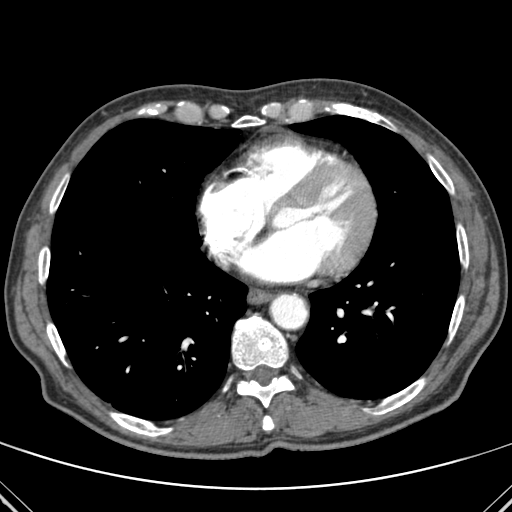
CT scan slice

2 lung regions are located at box(47, 119, 247, 419); box(290, 115, 459, 398). 14 bone regions appear at box(449, 295, 464, 339); box(46, 323, 67, 365); box(325, 103, 389, 122); box(372, 378, 425, 414); box(237, 376, 294, 407); box(262, 415, 273, 430); box(429, 156, 453, 193); box(110, 412, 171, 436); box(232, 115, 264, 127); box(38, 247, 49, 283); box(457, 224, 468, 267); box(50, 176, 66, 213); box(140, 107, 158, 114); box(232, 316, 287, 370).